T2-weighted magnetic resonance.
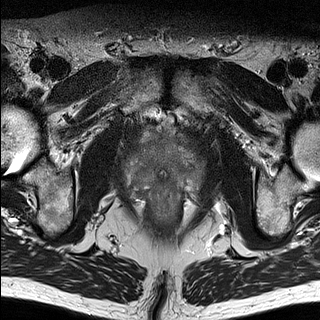
ADC MRI.
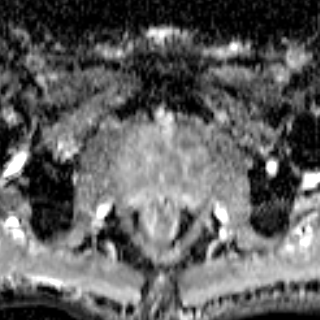
320x320, Prostate
Prostate transition zone: box(120, 125, 213, 200).